CT slice, Slice 467/811
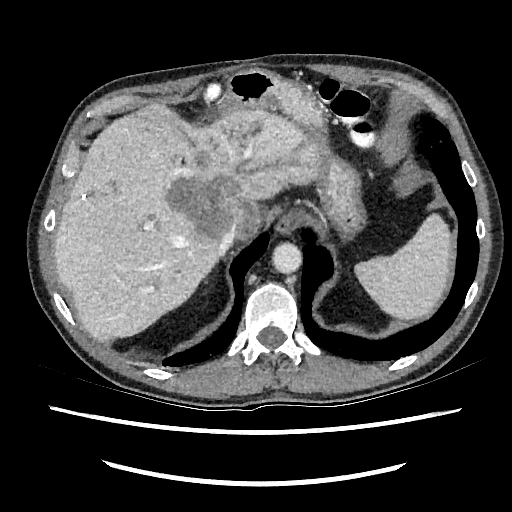 Liver lesion at x1=173, y1=156, x2=185, y2=166; x1=165, y1=175, x2=259, y2=239; x1=193, y1=150, x2=209, y2=170.
Liver at x1=54, y1=103, x2=322, y2=339.